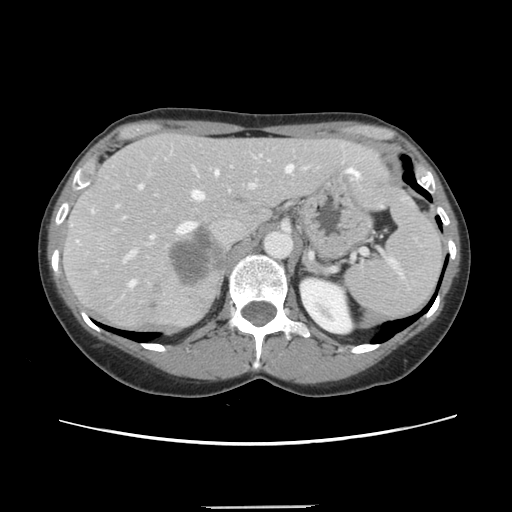

CT scan slice
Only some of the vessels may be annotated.
Liver tumor: bounding box 169:234:216:284.
Hepatic vessel: bounding box 128:280:134:286, 191:190:203:199, 150:235:153:238, 176:221:194:233, 76:240:78:242, 250:184:254:187, 215:170:217:174, 91:210:93:212, 285:164:292:172, 122:251:134:262, 138:184:142:188, 193:168:194:169.